CT scan slice. Image size 512x512.

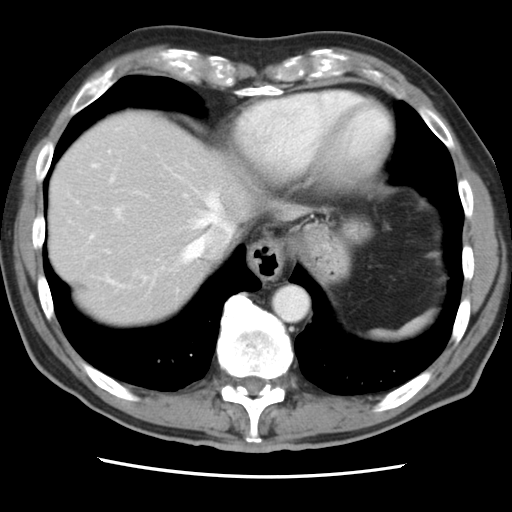
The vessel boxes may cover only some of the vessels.
hepatic vessel: 115 207 122 216, 207 193 222 218, 111 176 113 180, 182 241 196 257, 105 250 108 252, 93 164 97 166, 184 194 185 195, 143 276 146 279, 195 221 202 227, 104 276 118 284, 90 235 93 237